Field of view 700 mm wide, 3.27 mm slice spacing, CT scan slice 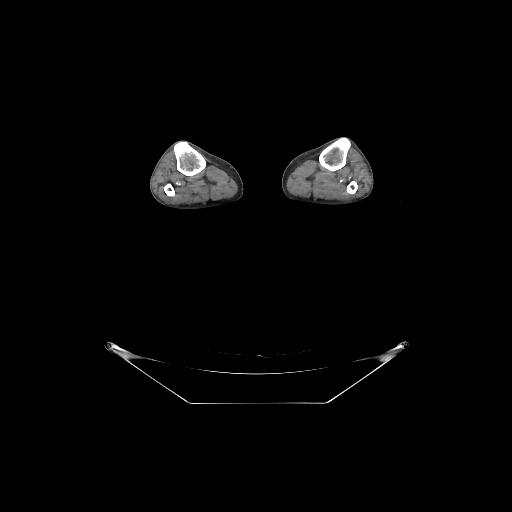

* bone: box=[319, 138, 350, 171]; box=[174, 142, 205, 175]; box=[347, 181, 357, 193]; box=[164, 184, 174, 196]